MRI; Slice index 5
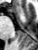
Anterior hippocampus at [14, 6, 20, 12], [10, 9, 12, 11].